Slice 400 of 519; Image size 512x512; Field of view 320 mm wide, 0.80 mm slice spacing; CT scan slice 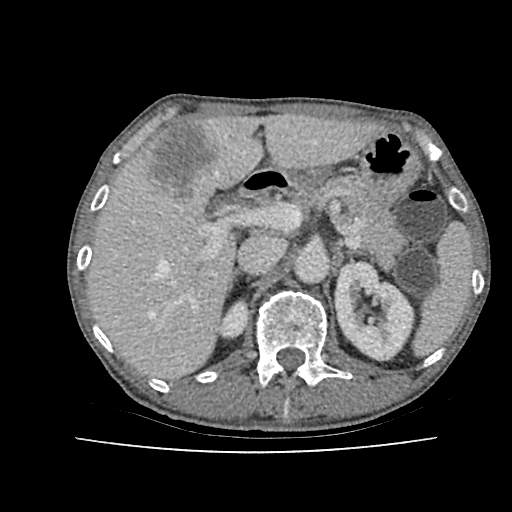
Liver: bbox=[90, 115, 382, 378].
Kidney: bbox=[336, 263, 412, 359]; bbox=[222, 303, 246, 335].
Liver lesion: bbox=[147, 119, 218, 203].